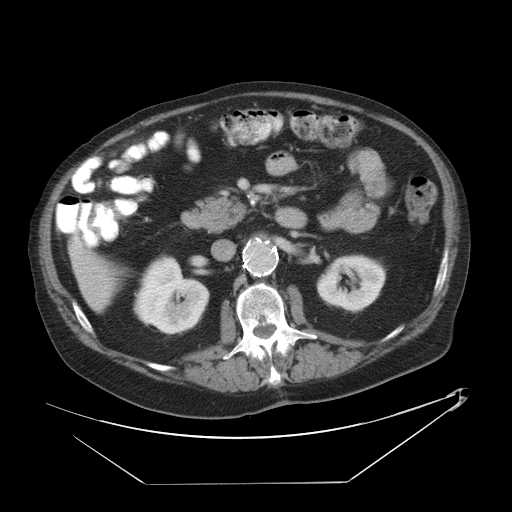

Computed tomography | Abdomen
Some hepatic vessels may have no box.
hepatic vessel: [71,249,81,264]